Brain, Image size 240x240
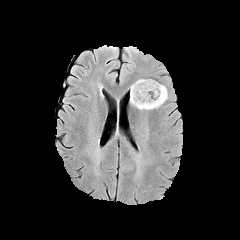
FLAIR magnetic resonance.
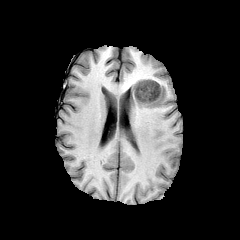
Same slice, T1-weighted MR.
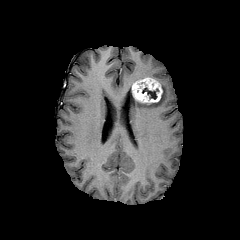
Post-contrast T1-weighted MRI.
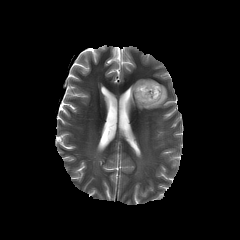
Same slice, T2-weighted MR.
• edema: <bbox>128, 85, 167, 109</bbox>
• non-enhancing tumor core: <bbox>142, 85, 159, 100</bbox>
• enhancing tumor: <bbox>132, 77, 162, 102</bbox>